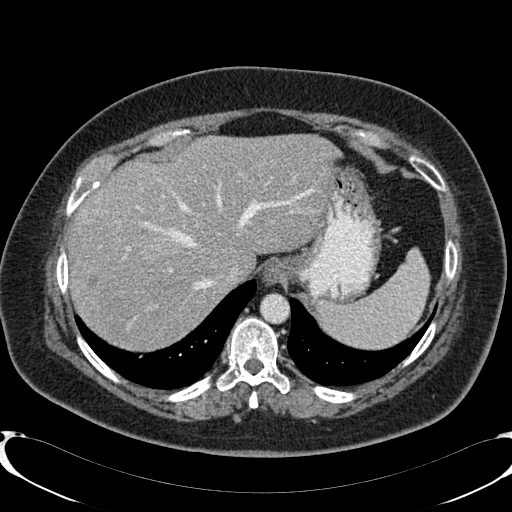

Computed tomography, 512x512
Hepatic lesion: bounding box left=85, top=274, right=98, bottom=287; left=72, top=222, right=86, bottom=235; left=120, top=268, right=131, bottom=286.
Liver: bounding box left=69, top=135, right=339, bottom=348.